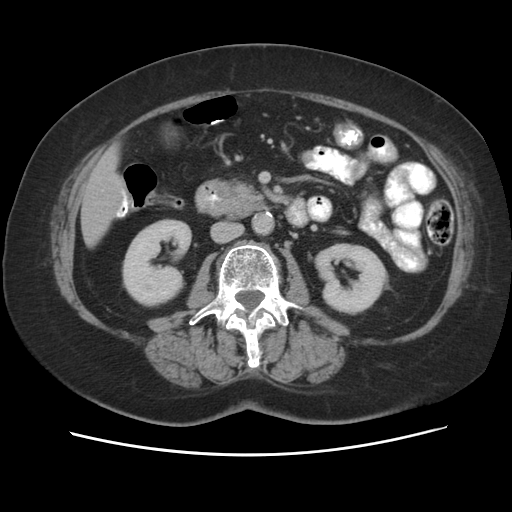 Computed tomography

The pancreatic tumor lies within 224,186,240,199. The pancreas is located at 216,183,263,216.